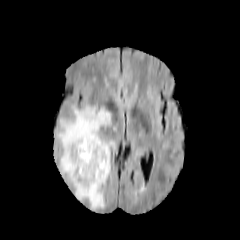
FLAIR MR image.
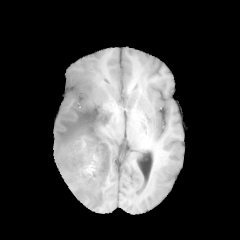
T1-weighted magnetic resonance.
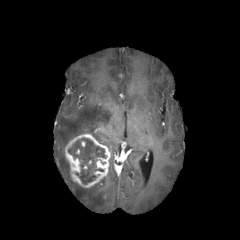
Post-contrast T1-weighted MR image.
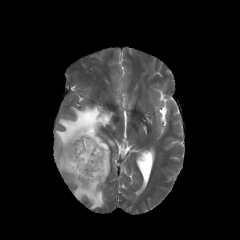
T2-weighted MR of the same slice.
Head
Findings:
* non-enhancing tumor core: bbox(68, 138, 105, 185)
* edema: bbox(55, 104, 113, 209)
* enhancing tumor: bbox(65, 133, 110, 187)